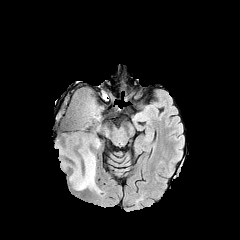
FLAIR magnetic resonance.
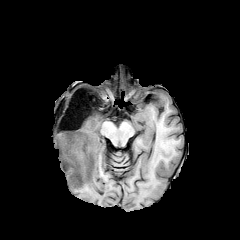
T1-weighted magnetic resonance of the same slice.
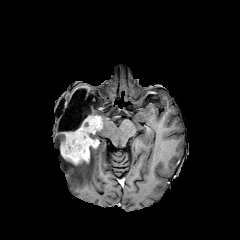
Post-contrast T1-weighted MR image of the same slice.
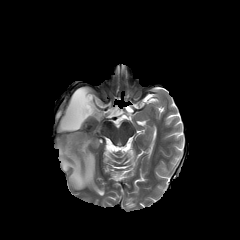
T2-weighted MR image of the same slice.
Head.
2 enhancing tumor regions are located at 60:128:99:163, 84:113:101:132. The edema is at 60:146:101:193. 3 non-enhancing tumor core regions are located at 74:152:91:166, 73:92:99:119, 78:120:96:140.